Slice 28/36, 36x50 px, Magnetic resonance, Field of view 36 mm wide, 1.00 mm slice spacing
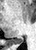 The posterior hippocampus appears at [8, 37, 23, 44].